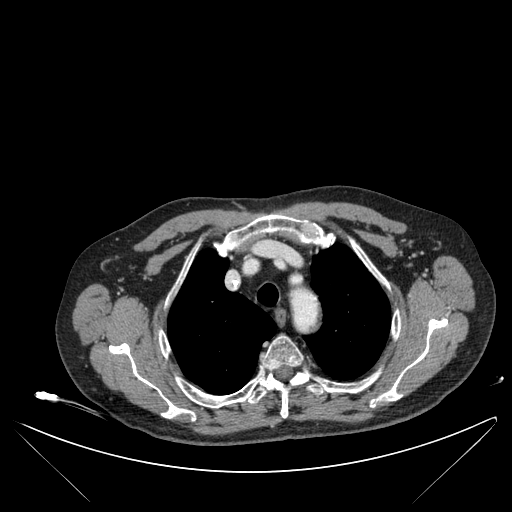 Image size 512x512; Thorax; CT scan slice
9 bone regions appear at box=[109, 343, 195, 420]; box=[159, 330, 170, 357]; box=[308, 370, 380, 393]; box=[175, 336, 310, 417]; box=[370, 318, 447, 407]; box=[214, 214, 334, 256]; box=[391, 310, 400, 338]; box=[350, 239, 387, 285]; box=[174, 252, 193, 291]. 3 lung regions are bounded by box=[304, 244, 390, 379]; box=[167, 250, 276, 394]; box=[257, 284, 277, 305].